FLAIR magnetic resonance.
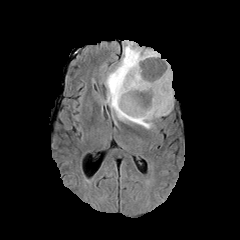
T1-weighted magnetic resonance.
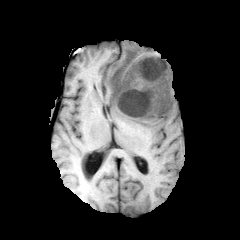
Post-contrast T1-weighted MR.
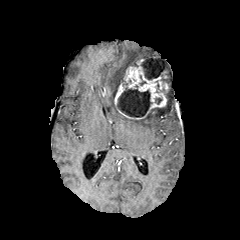
T2-weighted MR.
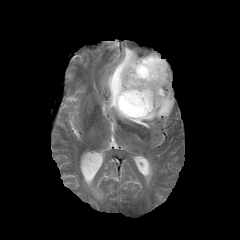
Edema at 162,59,172,81; 104,43,172,128.
Enhancing tumor at 114,57,170,119.
Non-enhancing tumor core at 117,85,151,117; 141,57,166,79.